Slice 13/24 | Image width 340 mm | CT | 512x512 px | Liver
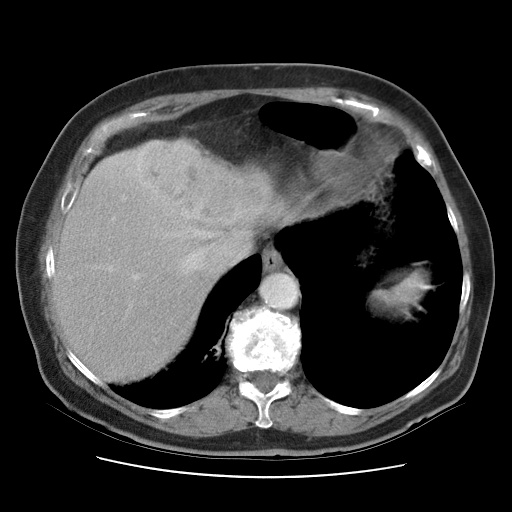 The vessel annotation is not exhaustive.
Annotated regions:
- liver tumor: rect(143, 144, 267, 226)
- hepatic vessel: rect(151, 224, 249, 276); rect(128, 297, 132, 304); rect(133, 275, 134, 276)